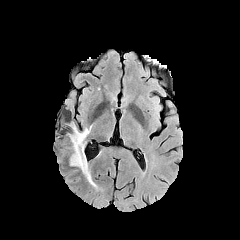
FLAIR MR.
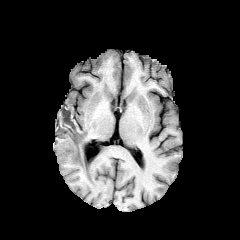
T1-weighted MRI of the same slice.
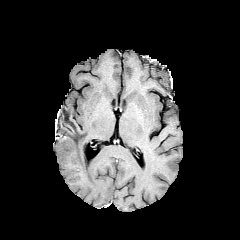
Same slice, post-contrast T1-weighted MRI.
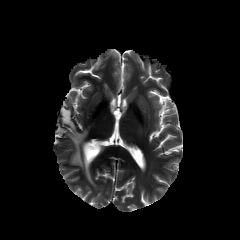
T2-weighted MRI.
The edema is at (left=68, top=122, right=95, bottom=186).